CT | Liver
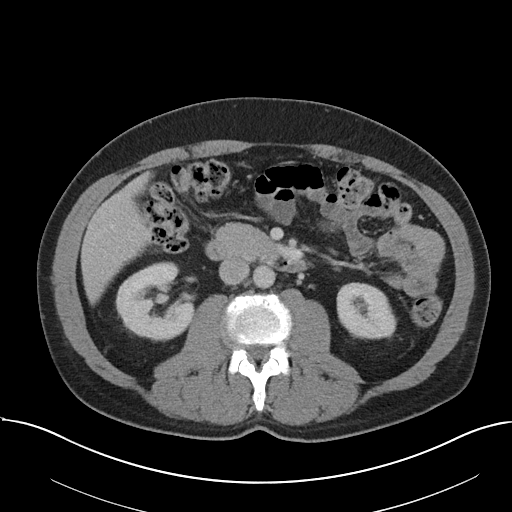 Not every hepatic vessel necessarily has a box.
The hepatic vessel is bounded by (x1=111, y1=225, x2=113, y2=227).